Slice 6 of 36; MRI

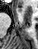

- anterior hippocampus: <bbox>16, 8, 22, 12</bbox>